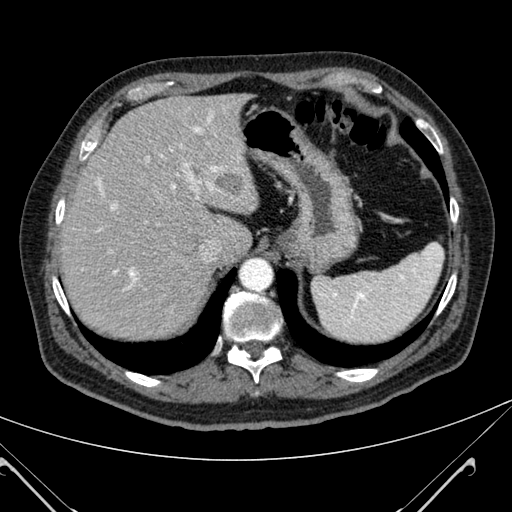
Computed tomography. Abdomen.

{"liver": ["(61, 91, 257, 340)"], "hepatic_lesion": ["(215, 174, 246, 195)"]}